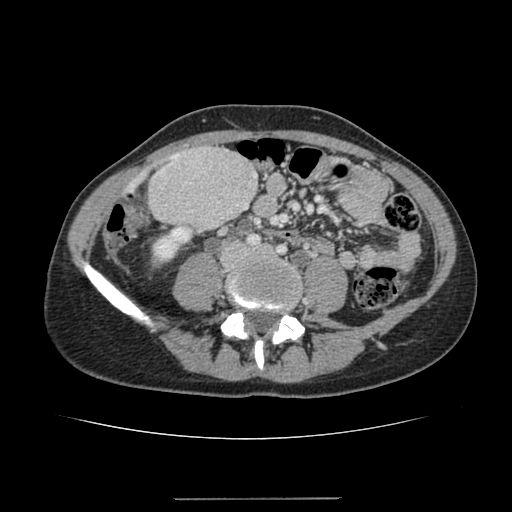 Liver, 512x512, Computed tomography
The focal liver lesion lies within [x1=148, y1=146, x2=257, y2=229]. The kidney is bounded by [x1=155, y1=227, x2=190, y2=257]. The liver is at [x1=124, y1=167, x2=150, y2=194].